CT. 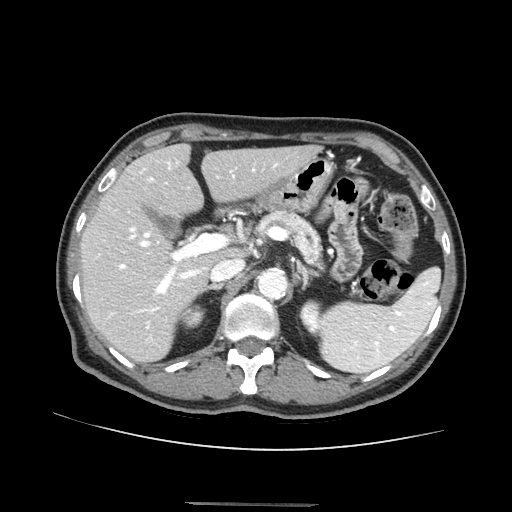
{
  "pancreas": [
    "x1=273 y1=213 x2=321 y2=265"
  ]
}